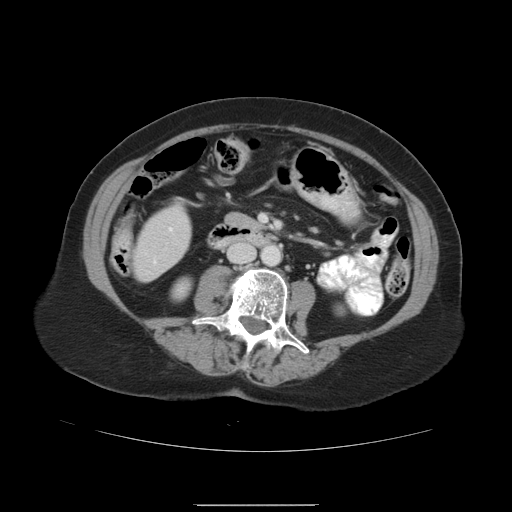
CT image. Liver.

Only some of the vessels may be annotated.
Hepatic vessel: bounding box (154, 260, 156, 262), (170, 228, 171, 229).